CT image | Image size 512x512 | Abdomen 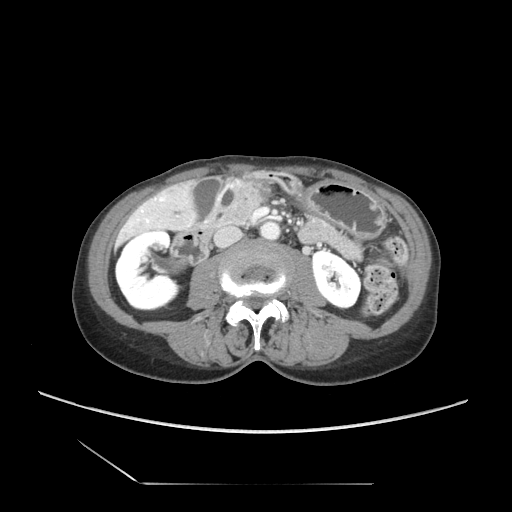

The pancreas appears at (230,187,262,225).